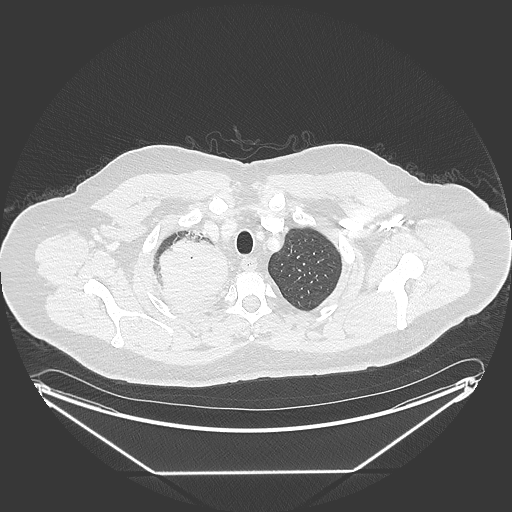
CT
Lung tumor: bounding box 152:230:226:308.